FLAIR MR image.
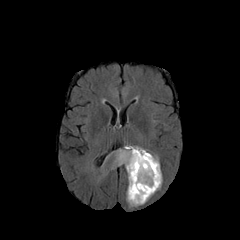
T1-weighted MR image.
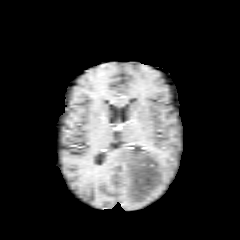
Post-contrast T1-weighted MR image.
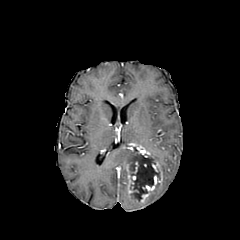
T2-weighted magnetic resonance.
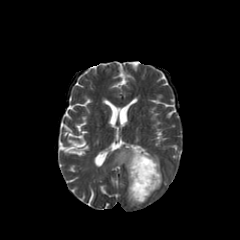
Brain.
enhancing tumor: box=[128, 162, 138, 184]; box=[128, 143, 152, 157]; box=[140, 170, 161, 201] | non-enhancing tumor core: box=[127, 149, 160, 202] | edema: box=[111, 146, 132, 186]; box=[126, 183, 160, 206]